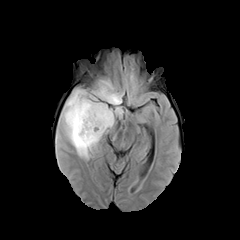
FLAIR MR.
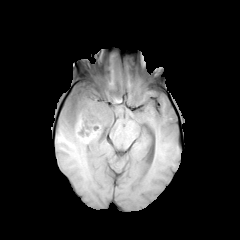
T1-weighted MR image.
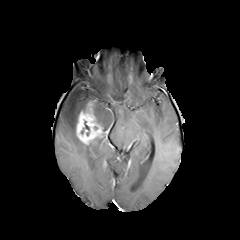
Post-contrast T1-weighted magnetic resonance of the same slice.
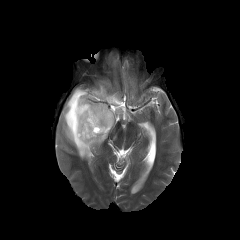
T2-weighted MRI.
Head, 240x240
{
  "enhancing_tumor": [
    "(left=76, top=107, right=107, bottom=144)"
  ],
  "edema": [
    "(left=55, top=80, right=124, bottom=160)"
  ]
}